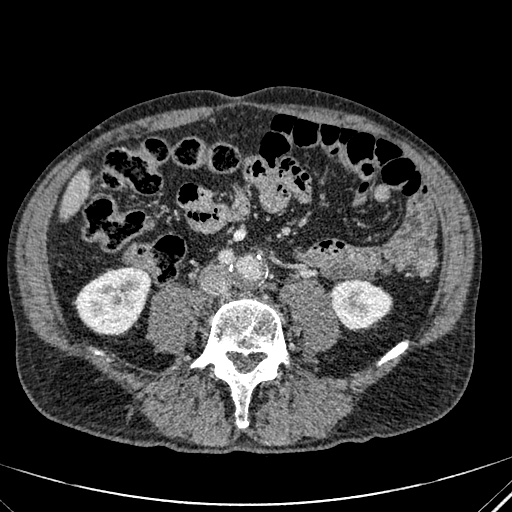

Image size 512x512 | CT scan slice
The liver lies within (59,169,89,217). 2 kidney regions appear at (332,280,390,327), (77,268,149,333).